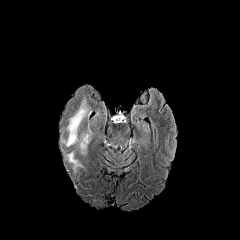
FLAIR MRI.
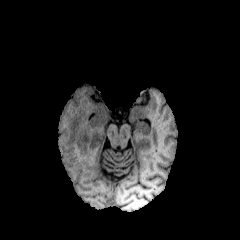
T1-weighted MRI.
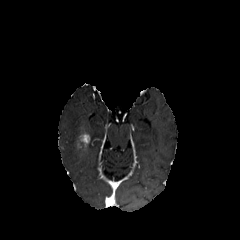
Post-contrast T1-weighted MR of the same slice.
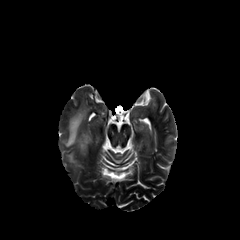
T2-weighted MRI.
Brain
Segmented structures:
- enhancing tumor: box=[77, 131, 90, 150]
- edema: box=[66, 152, 78, 172]; box=[60, 98, 91, 155]